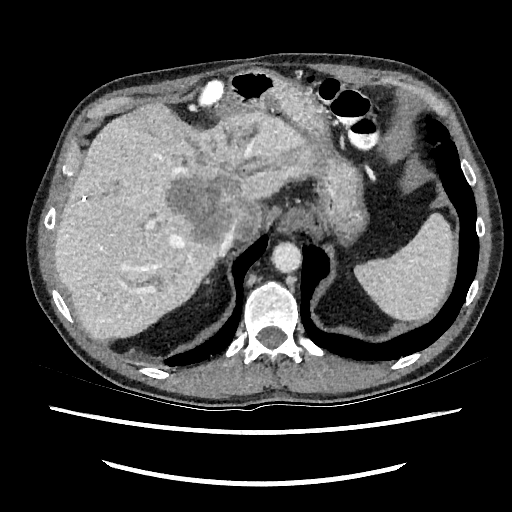 CT slice. Abdomen.

Annotated regions:
• focal liver lesion: bbox=[165, 175, 259, 241]; bbox=[195, 153, 207, 167]; bbox=[177, 157, 186, 165]
• liver: bbox=[54, 101, 314, 339]